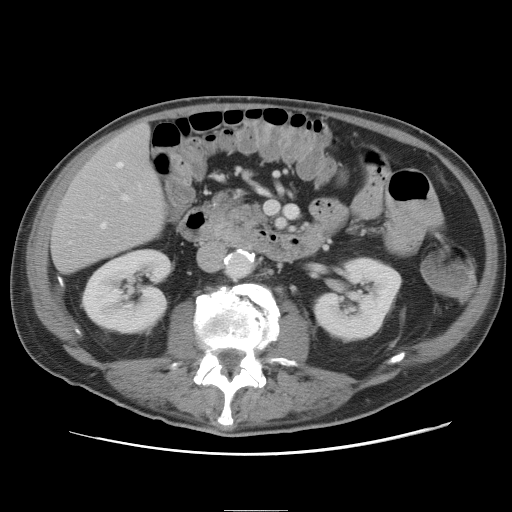 Liver; Computed tomography; 512x512 px
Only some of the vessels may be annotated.
Findings:
• hepatic vessel: 141 125 144 127, 123 195 128 200, 70 242 72 244, 118 163 122 167, 102 223 106 228